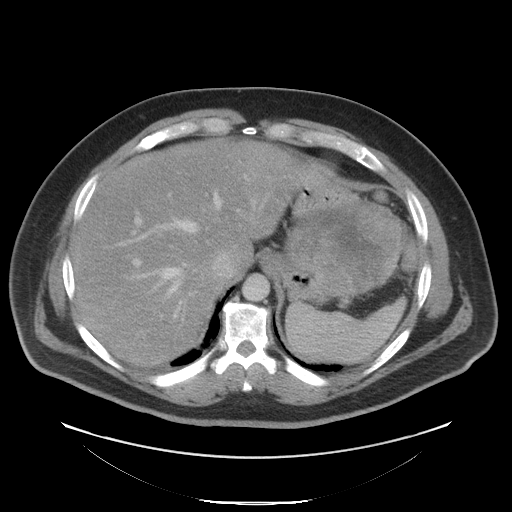
CT slice, 512x512

pancreas:
  - bbox(398, 235, 408, 267)
  - bbox(319, 194, 391, 211)
pancreatic_tumor:
  - bbox(405, 238, 417, 269)
  - bbox(285, 202, 405, 296)